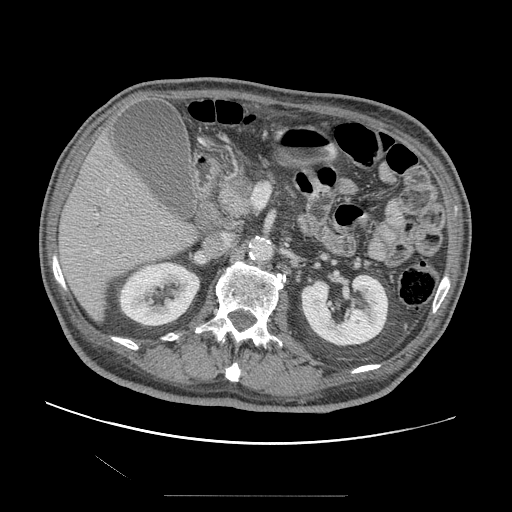

CT

- pancreas: (left=216, top=175, right=258, bottom=219)
- pancreatic tumor: (left=228, top=179, right=250, bottom=198)